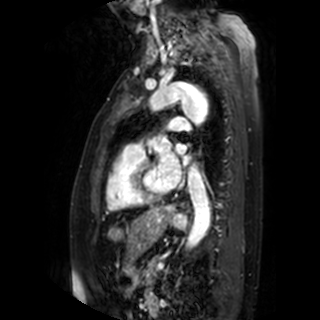 Magnetic resonance | Heart | Image size 320x320
{"left_atrium": ["(left=182, top=155, right=190, bottom=165)", "(left=159, top=151, right=181, bottom=189)", "(left=176, top=144, right=185, bottom=154)"]}